Slice index 72 | 512x512 | Computed tomography
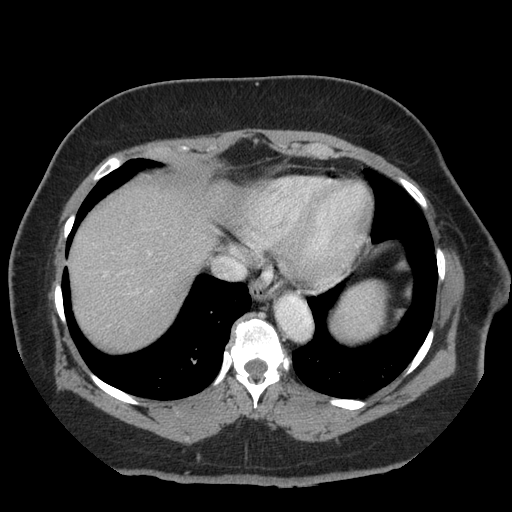
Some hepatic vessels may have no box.
<segmentation>
  <hepatic_vessel>(104,272,107,275), (222,259,240,273)</hepatic_vessel>
</segmentation>